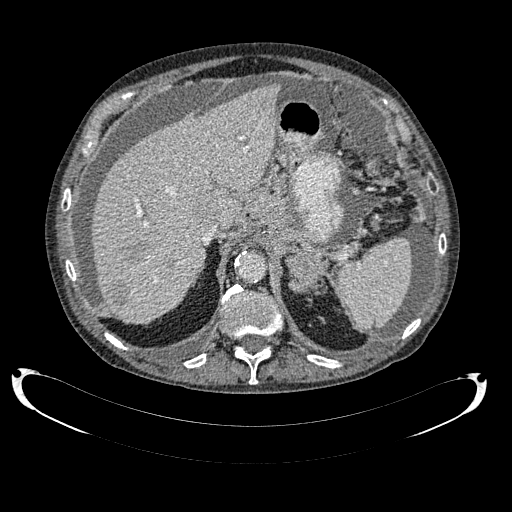

CT slice.
liver lesion: x1=110 y1=284 x2=127 y2=304, x1=168 y1=259 x2=175 y2=267, x1=191 y1=193 x2=209 y2=219, x1=123 y1=240 x2=144 y2=267 | liver: x1=92 y1=83 x2=279 y2=322